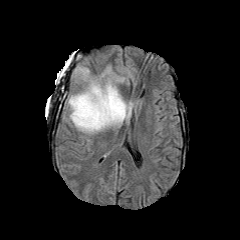
FLAIR MR.
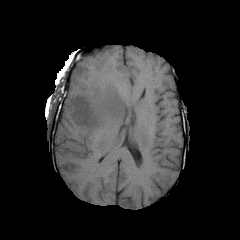
T1-weighted magnetic resonance of the same slice.
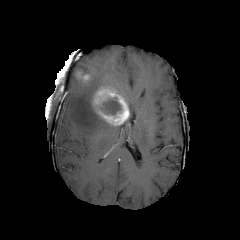
Post-contrast T1-weighted MR image of the same slice.
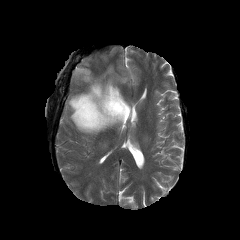
T2-weighted MR image.
Brain.
Enhancing tumor: bounding box bbox(75, 68, 89, 80); bbox(92, 85, 129, 125).
Non-enhancing tumor core: bounding box bbox(100, 99, 120, 114).
Edema: bounding box bbox(67, 66, 113, 134); bbox(103, 74, 124, 88); bbox(77, 66, 89, 74).